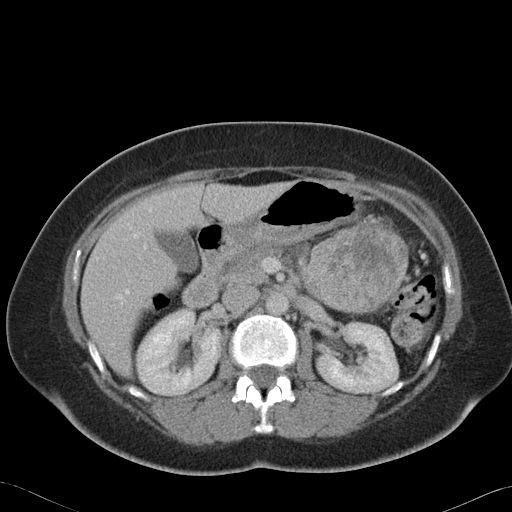
CT scan slice; 512x512
4 pancreas regions are bounded by [x1=381, y1=225, x2=403, y2=240], [x1=304, y1=250, x2=312, y2=285], [x1=218, y1=245, x2=284, y2=284], [x1=336, y1=298, x2=389, y2=312]. The pancreatic tumor is at [x1=306, y1=217, x2=406, y2=310].